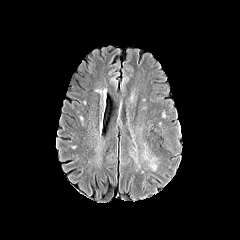
FLAIR MR.
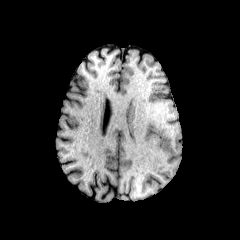
T1-weighted MR image.
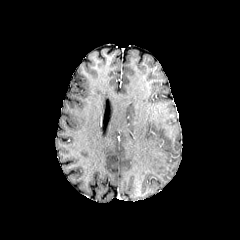
Post-contrast T1-weighted magnetic resonance.
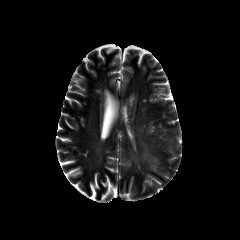
T2-weighted MRI of the same slice.
240x240 px, Head
Edema at box=[147, 159, 156, 169].